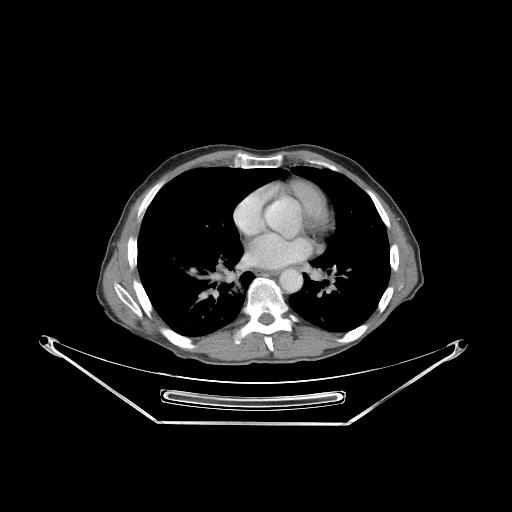 512x512 px, Thorax, CT scan slice
<segmentation>
  <lung>(137, 167, 287, 336), (289, 167, 390, 331)</lung>
  <bone>(138, 184, 161, 215), (162, 330, 193, 347), (339, 325, 366, 341), (238, 278, 291, 350), (115, 284, 141, 316), (379, 288, 392, 311), (238, 154, 280, 167), (128, 238, 136, 266), (369, 191, 389, 226), (134, 281, 153, 320), (390, 245, 398, 270)</bone>
</segmentation>